Liver; Image size 512x512; Slice 494 of 629; CT image
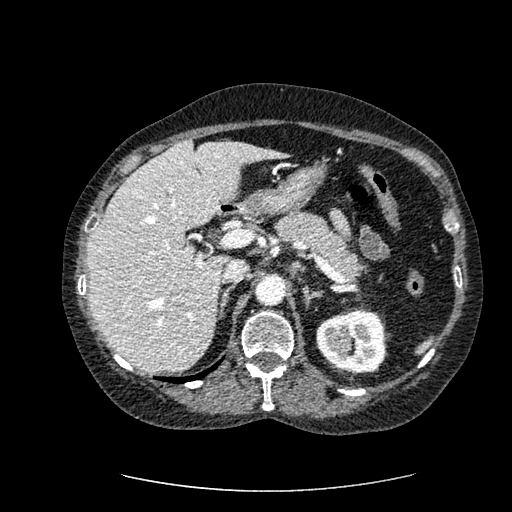

The liver appears at left=88, top=139, right=288, bottom=372. The kidney lies within left=317, top=311, right=384, bottom=372. The liver lesion is located at left=165, top=190, right=173, bottom=199.